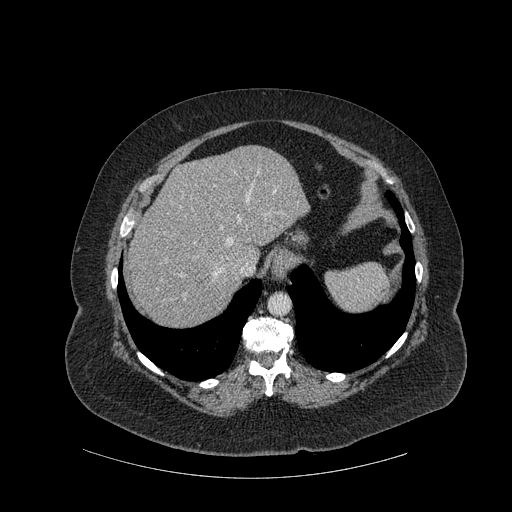

Liver; CT

Liver at (128,145,310,328).
Bone at (200,379,218,388), (243,318,293,395), (405,212,414,229), (415,262,422,281), (137,352,162,374), (386,333,406,357), (111,268,117,288), (326,373,344,381).
Lung at (288,191,415,372), (118,269,261,380).